CT slice. Image size 512x512. Abdomen. Slice index 344. 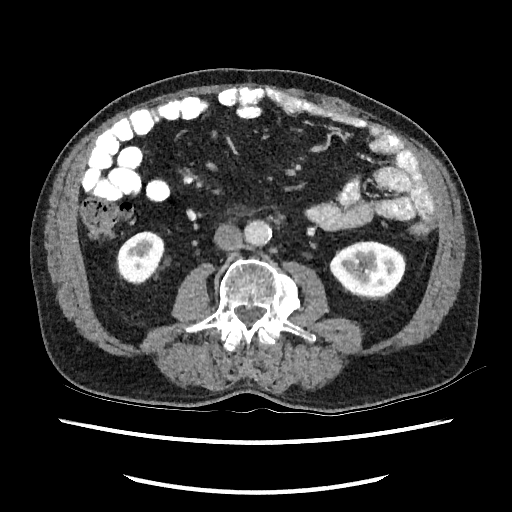

Kidney: bounding box 117:231:163:283, 330:241:405:299.